Thorax. CT scan slice.
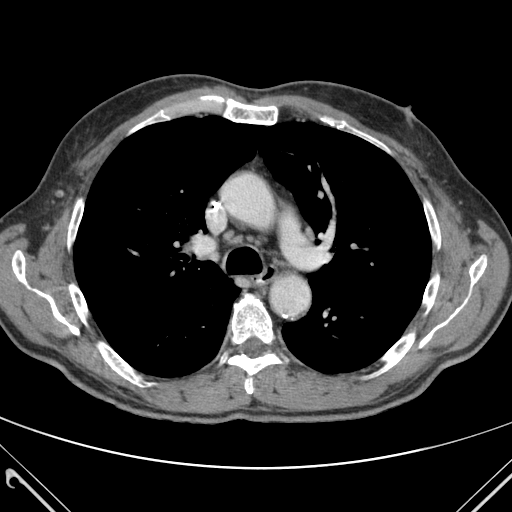

The lung is located at 74:116:431:377. The principal 15 bone regions (of 16) are bounded by 380:333:414:372, 98:343:141:385, 68:200:83:246, 201:96:278:124, 12:251:31:288, 232:294:272:343, 69:284:87:323, 32:289:79:334, 424:202:440:247, 423:275:439:311, 355:131:386:148, 221:354:281:393, 131:110:169:131, 419:300:466:347, 469:256:486:286.